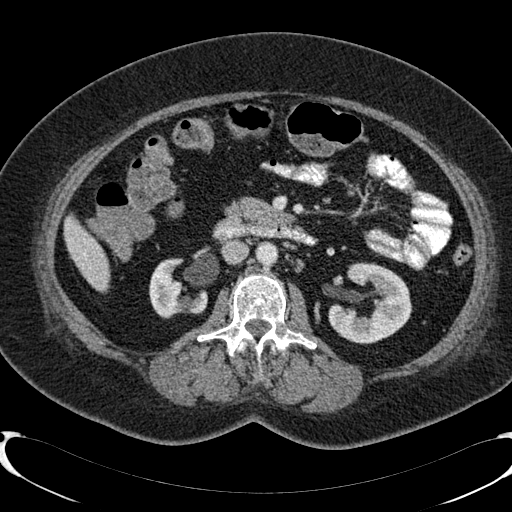
512x512 px; CT scan slice
2 kidney regions appear at region(148, 259, 208, 316); region(329, 264, 410, 342). The liver lies within region(65, 218, 108, 289).